240x240 px, Slice 114 of 155
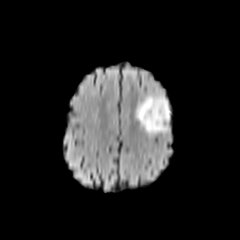
FLAIR MRI.
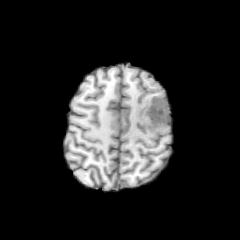
Same slice, T1-weighted MR image.
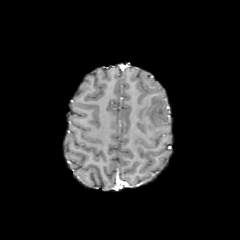
Same slice, post-contrast T1-weighted MRI.
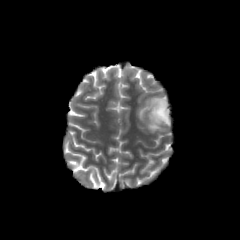
Same slice, T2-weighted magnetic resonance.
The non-enhancing tumor core is bounded by (148,95,169,121). The edema is at (134,91,171,135).